Abdomen. 512x512. CT image. 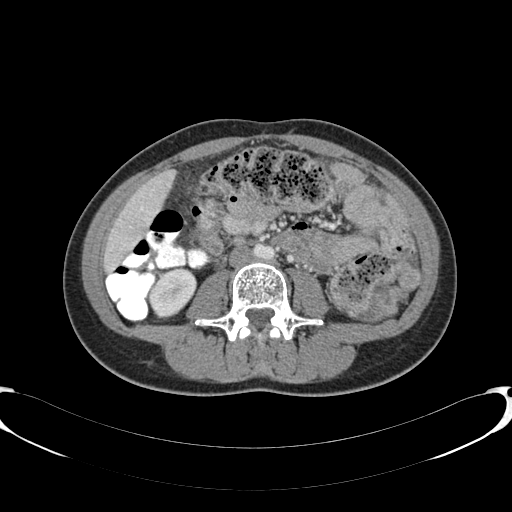
kidney:
  - l=150, t=270, r=195, b=315
liver:
  - l=104, t=170, r=174, b=272